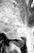 34x53 px, MR image
The posterior hippocampus is at l=14, t=38, r=24, b=47.